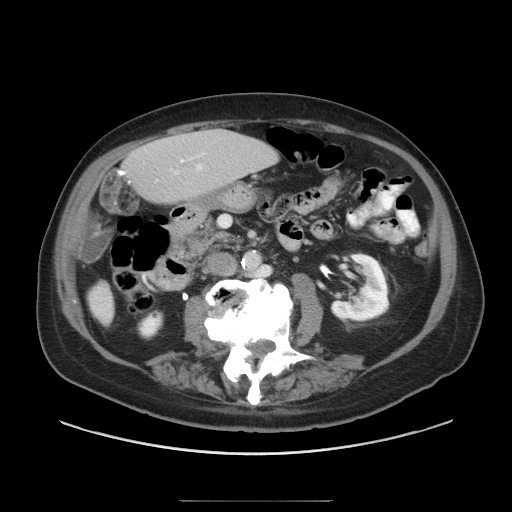
CT scan slice, Abdomen
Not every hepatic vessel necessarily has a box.
hepatic vessel: [196,164,202,170], [156,179,157,181], [181,160,183,162], [171,169,178,174]